Medial temporal lobe; Slice 12 of 47; MR 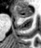
Annotated regions:
• posterior hippocampus: l=20, t=17, r=26, b=17
• anterior hippocampus: l=14, t=6, r=33, b=16